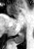 Magnetic resonance

{"posterior_hippocampus": ["l=12, t=32, r=24, b=43"]}